Slice 95/155; Field of view 240x240 mm; Head
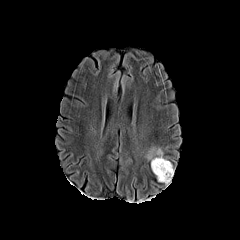
FLAIR MR.
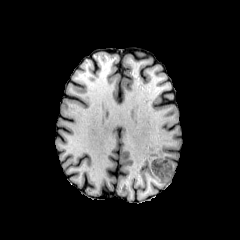
T1-weighted MR of the same slice.
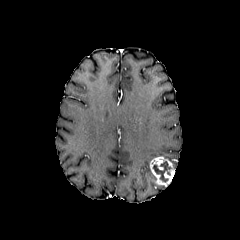
Post-contrast T1-weighted MR image of the same slice.
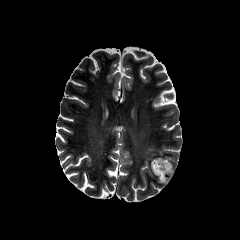
T2-weighted MR.
Non-enhancing tumor core — (x1=153, y1=160, x2=171, y2=183).
Edema — (x1=143, y1=146, x2=170, y2=161).
Enhancing tumor — (x1=150, y1=156, x2=175, y2=186).